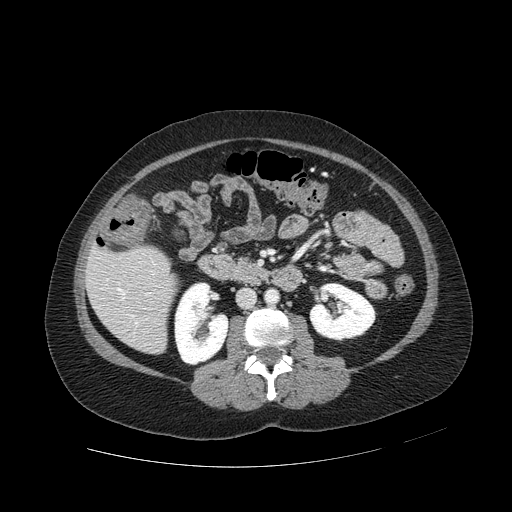 CT image; 512x512 px; Abdomen
pancreas: bbox=[234, 257, 266, 281]